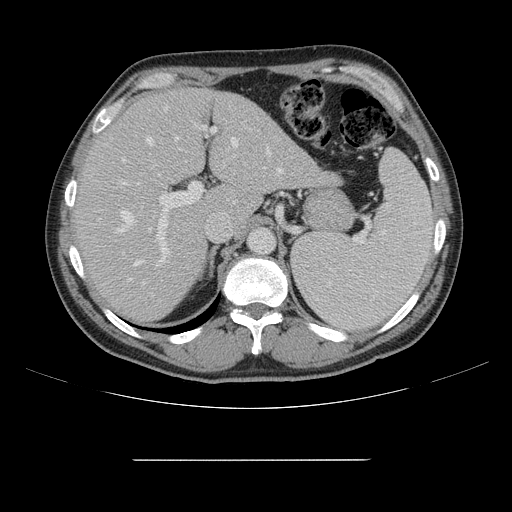
Computed tomography; 512x512
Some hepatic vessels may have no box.
• hepatic vessel (top 15 of 17): bbox(160, 182, 202, 206); bbox(266, 147, 270, 155); bbox(134, 261, 141, 266); bbox(123, 158, 125, 160); bbox(129, 279, 132, 280); bbox(211, 128, 216, 132); bbox(142, 282, 144, 284); bbox(196, 125, 206, 129); bbox(117, 227, 125, 231); bbox(231, 138, 237, 145); bbox(278, 168, 283, 173); bbox(149, 228, 151, 230); bbox(118, 181, 126, 184); bbox(121, 210, 132, 225); bbox(157, 218, 168, 264)